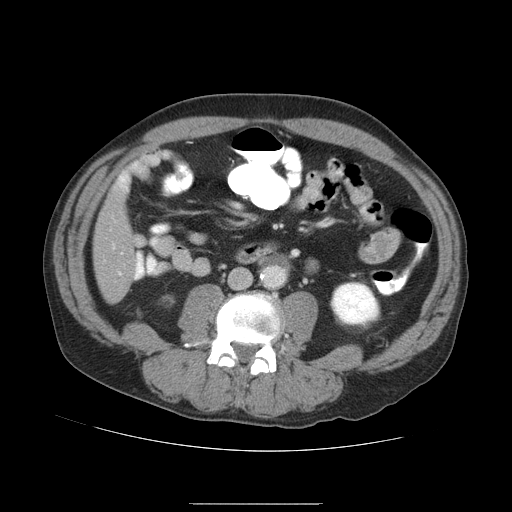 512x512, CT image

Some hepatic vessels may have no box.
<segmentation>
  <hepatic_vessel>bbox=[118, 272, 120, 273]; bbox=[112, 244, 114, 248]</hepatic_vessel>
</segmentation>